CT image.

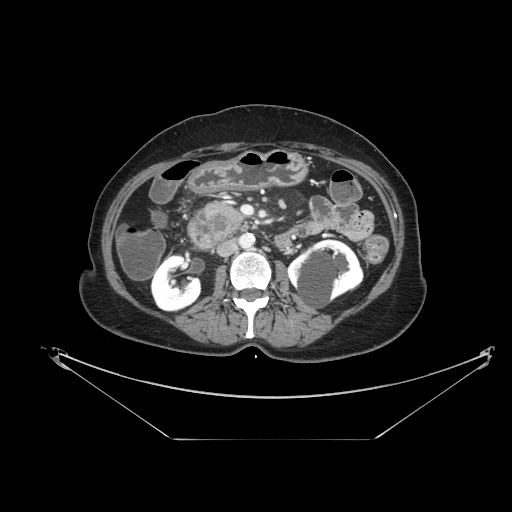
pancreatic tumor: (213,214,227,232) | pancreas: (202,203,245,244)